Field of view 438x438 mm; CT scan slice
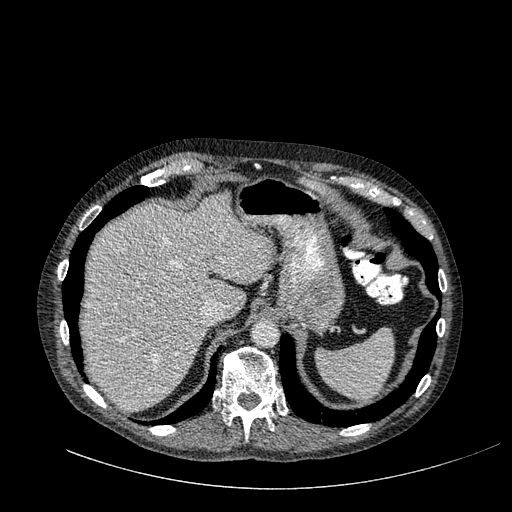 The liver lies within 82,193,272,410.